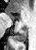
MR | Hippocampus

Anterior hippocampus — box(7, 13, 14, 20).
Posterior hippocampus — box(14, 27, 27, 41).